Head; 240x240
FLAIR magnetic resonance.
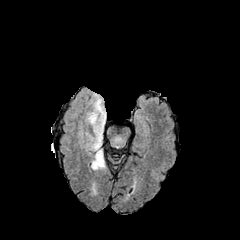
T1-weighted MRI.
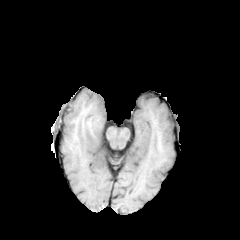
Post-contrast T1-weighted MRI.
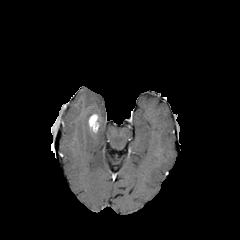
T2-weighted magnetic resonance.
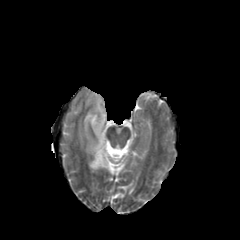
{"enhancing_tumor": [{"x1": 88, "y1": 114, "x2": 99, "y2": 131}], "edema": [{"x1": 81, "y1": 93, "x2": 106, "y2": 171}]}